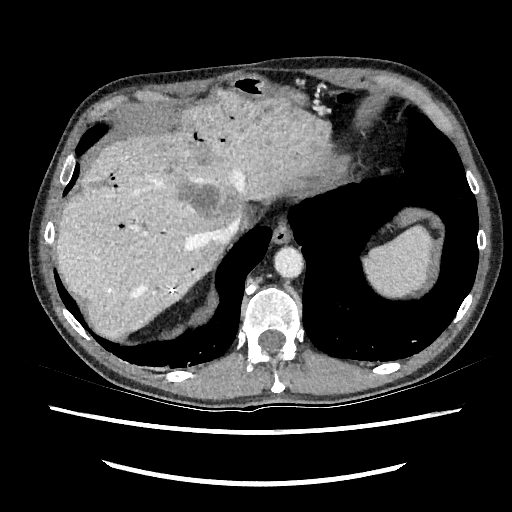
CT
Segmented structures:
• liver: bbox=[57, 90, 331, 336]
• focal liver lesion: bbox=[88, 181, 102, 189]; bbox=[241, 214, 248, 226]; bbox=[167, 160, 178, 172]; bbox=[196, 154, 210, 165]; bbox=[180, 180, 225, 221]